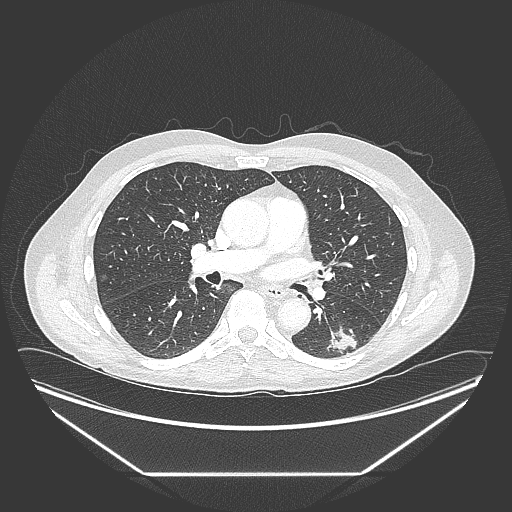

Chest | CT image

Annotated regions:
* lung tumor: rect(326, 325, 357, 353)